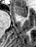 Hippocampus, MR, 36x47
The anterior hippocampus appears at (15,6,27,17).